FLAIR magnetic resonance.
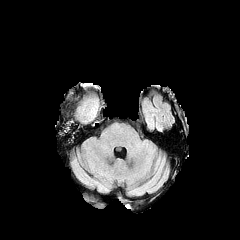
T1-weighted MR image.
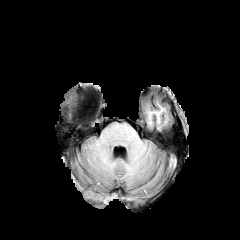
Post-contrast T1-weighted MR image.
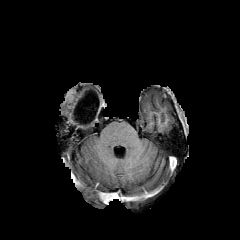
T2-weighted MR image.
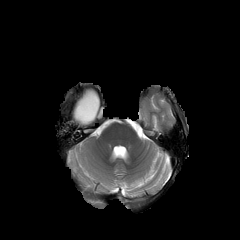
non-enhancing tumor core: region(78, 98, 97, 121)